CT; Field of view 367 mm wide, 0.70 mm slice spacing

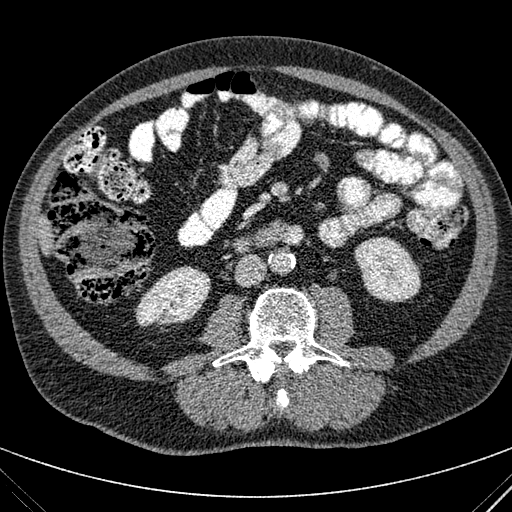

Kidney at bbox=[355, 237, 419, 301]; bbox=[136, 266, 209, 325].
Liver at bbox=[38, 219, 50, 253].